CT image.
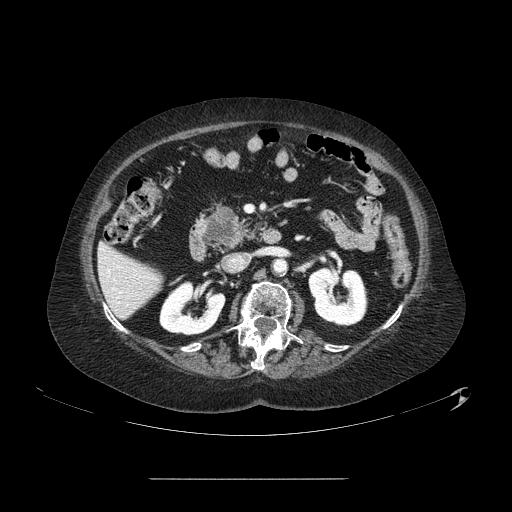

Pancreas — [204, 211, 244, 247].
Pancreatic tumor — [204, 207, 238, 246].